CT scan slice, Image size 512x512, Abdomen, Slice 45/83 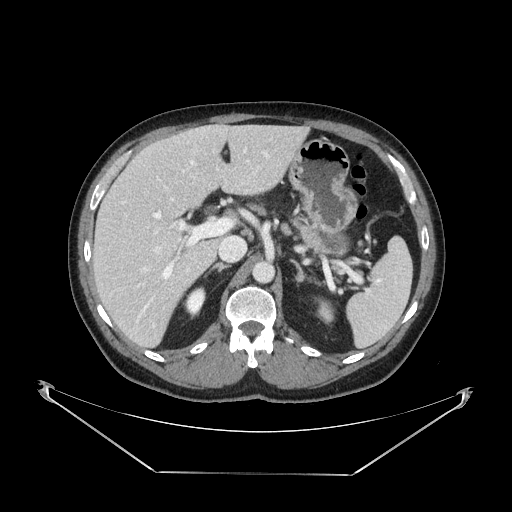 Pancreas: bounding box [298, 221, 330, 253].